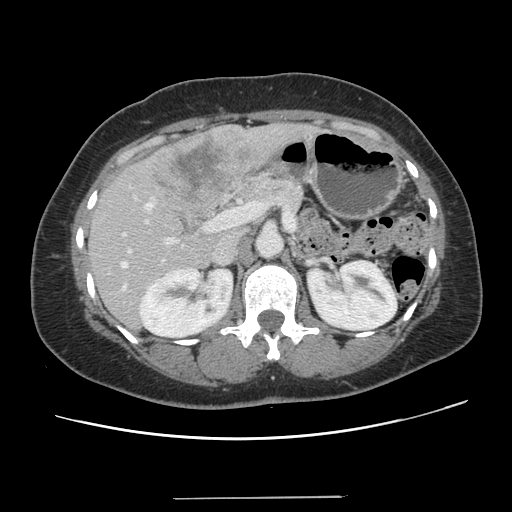

Liver. CT scan slice.

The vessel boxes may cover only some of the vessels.
7 hepatic vessel regions are bounded by (x1=123, y1=233, x2=125, y2=235), (x1=145, y1=197, x2=154, y2=209), (x1=123, y1=285, x2=126, y2=289), (x1=145, y1=220, x2=148, y2=223), (x1=165, y1=238, x2=174, y2=243), (x1=122, y1=262, x2=127, y2=267), (x1=128, y1=250, x2=131, y2=252). The liver tumor lies within (x1=152, y1=135, x2=250, y2=202).